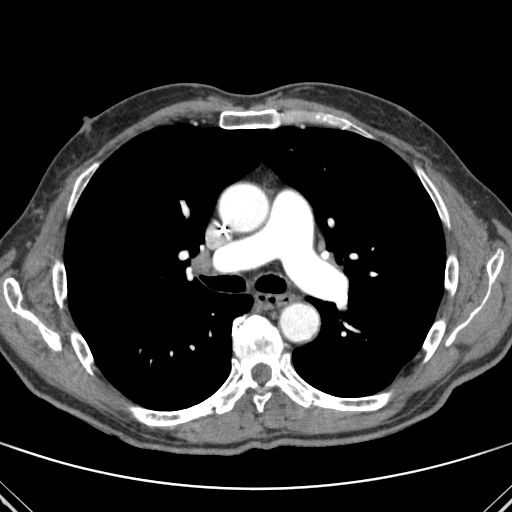
Image size 512x512. Thorax. Computed tomography.

{"lung": ["64, 124, 445, 410"], "bone": ["129, 315, 391, 426", "52, 261, 66, 307", "487, 251, 503, 285", "445, 296, 487, 345", "3, 278, 61, 350", "317, 115, 351, 128", "219, 109, 282, 128", "445, 255, 458, 295", "68, 163, 97, 213", "423, 320, 445, 361", "71, 332, 92, 374", "417, 168, 449, 226"]}